37x48 px. MRI.

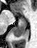

The posterior hippocampus is bounded by {"x1": 11, "y1": 20, "x2": 25, "y2": 37}. 2 anterior hippocampus regions are bounded by {"x1": 13, "y1": 13, "x2": 15, "y2": 14}, {"x1": 19, "y1": 17, "x2": 24, "y2": 19}.